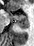 Magnetic resonance

* posterior hippocampus: x1=16, y1=21, x2=28, y2=28
* anterior hippocampus: x1=10, y1=15, x2=27, y2=20